Field of view 438 mm wide, 2.50 mm slice spacing | CT image | Image size 512x512 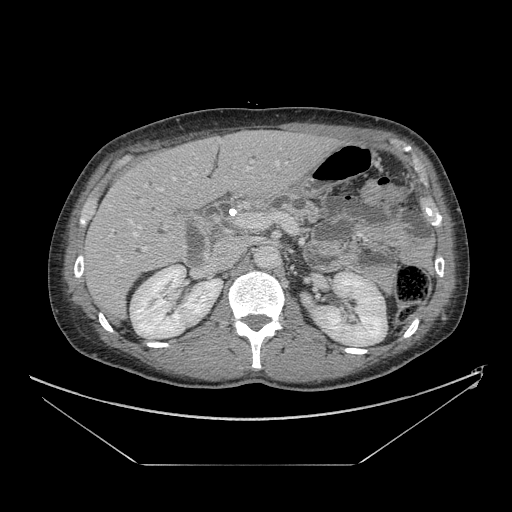
<segmentation>
  <pancreas>bbox(250, 193, 320, 223)</pancreas>
</segmentation>